Image width 350 mm. CT image.

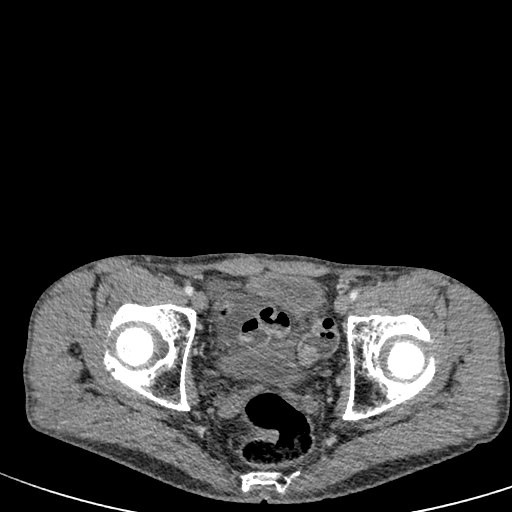

{"urinary_bladder": ["bbox(208, 342, 254, 384)", "bbox(245, 271, 324, 390)"]}